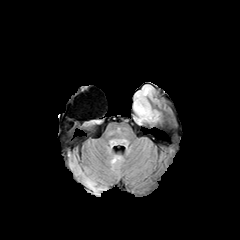
FLAIR MRI.
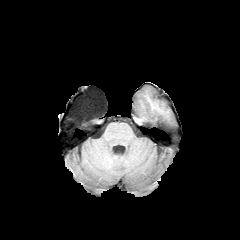
T1-weighted MR.
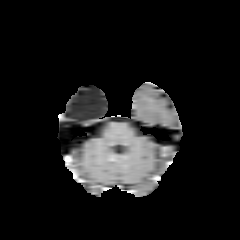
Post-contrast T1-weighted magnetic resonance of the same slice.
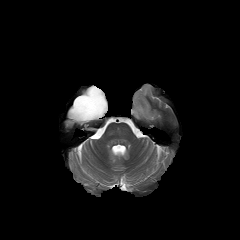
T2-weighted magnetic resonance.
Edema = region(86, 175, 95, 186); region(134, 104, 151, 119).